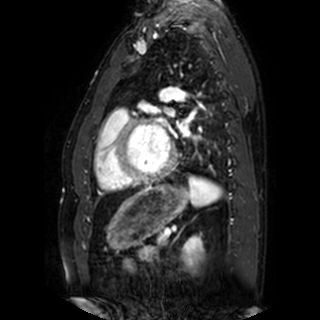 Magnetic resonance. 320x320 px. Heart.

Left atrium = 177,122,188,135; 166,109,174,115.